Liver, 512x512 px, CT image 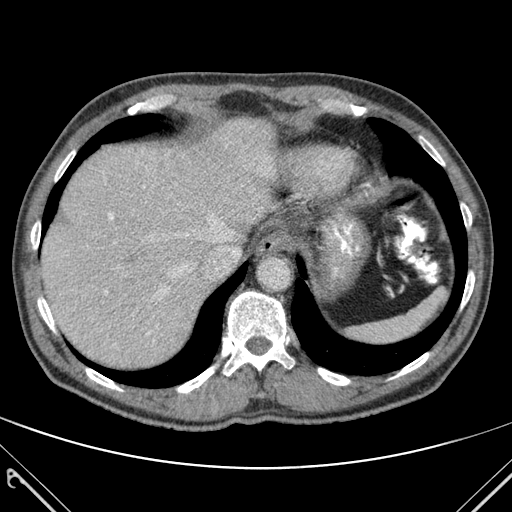

11 bone regions are located at (38, 297, 54, 331), (461, 204, 471, 225), (31, 222, 40, 249), (222, 292, 291, 375), (461, 272, 474, 307), (86, 369, 121, 390), (421, 137, 444, 165), (55, 151, 74, 181), (394, 353, 428, 377), (178, 366, 214, 392), (318, 368, 349, 385). The liver appears at (41, 118, 276, 368). 3 lung regions are bounded by (42, 114, 163, 231), (291, 118, 467, 375), (82, 263, 247, 387).